Slice 532/811. CT scan slice. 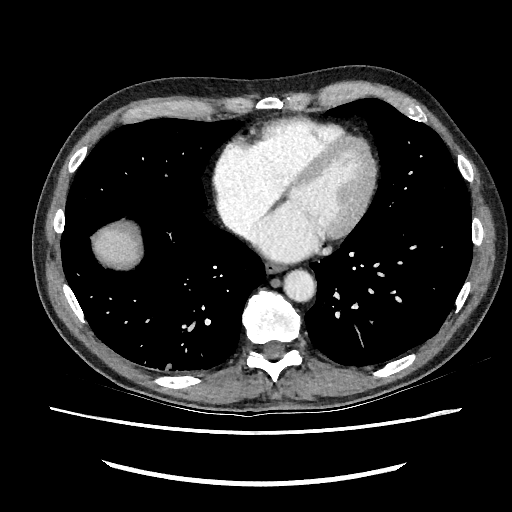

* liver: 93:225:137:264